Cardiac | MRI slice | Slice 104/120

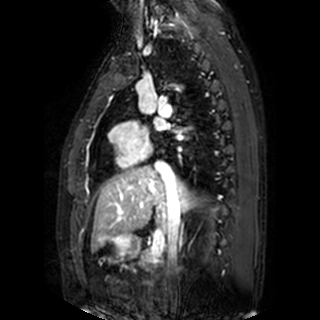 The left atrium lies within 156:120:167:129.